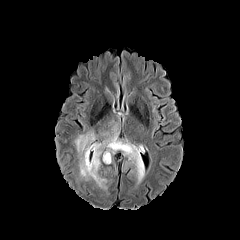
FLAIR MR image.
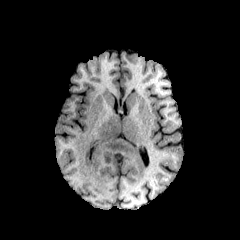
T1-weighted magnetic resonance.
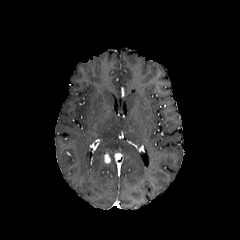
Post-contrast T1-weighted MR image.
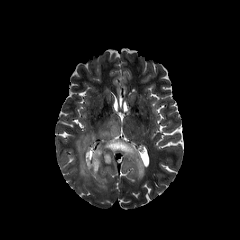
Same slice, T2-weighted MR image.
Brain.
Segmented structures:
- enhancing tumor: box(104, 154, 110, 164)
- edema: box(103, 137, 144, 180); box(75, 133, 106, 188)